CT
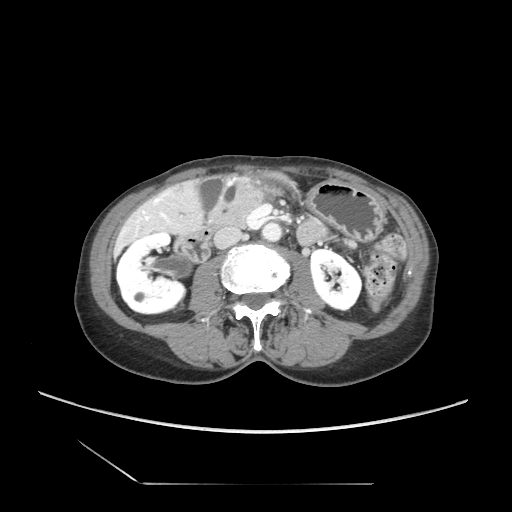

Findings:
• pancreas: x1=230 y1=187 x2=283 y2=226